Slice index 54, Image width 500 mm, CT image

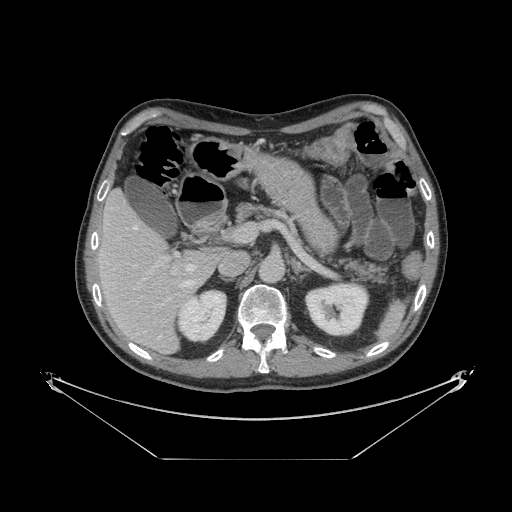 pancreas:
  - x1=232 y1=202 x2=282 y2=225
  - x1=302 y1=242 x2=389 y2=287